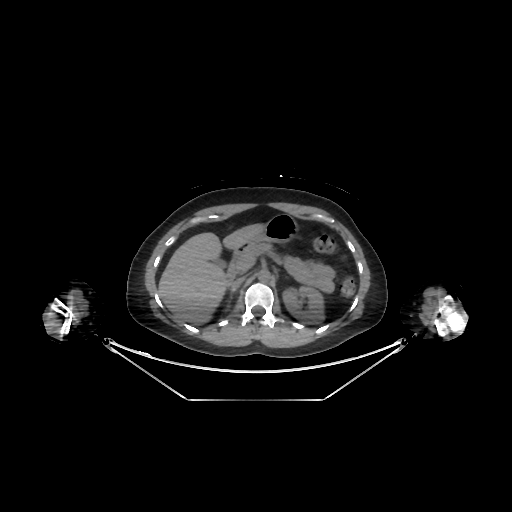

512x512 px | Computed tomography
Liver — bbox=[154, 224, 275, 325].
Kidney — bbox=[282, 284, 325, 324].